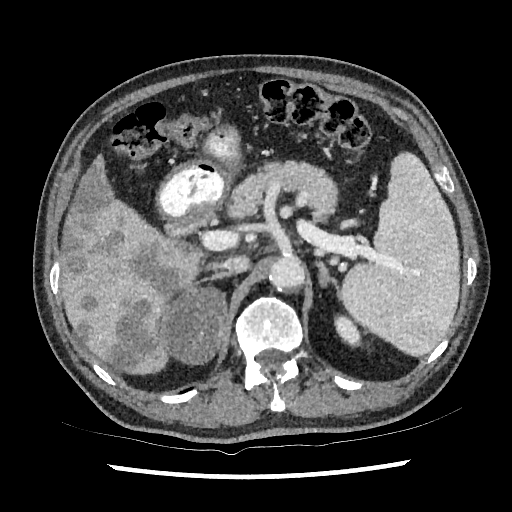

CT slice
9 hepatic lesion regions are located at bbox(172, 241, 196, 255); bbox(127, 239, 187, 296); bbox(105, 264, 119, 274); bbox(75, 320, 92, 344); bbox(105, 296, 162, 370); bbox(114, 215, 127, 226); bbox(80, 295, 98, 312); bbox(63, 157, 113, 276); bbox(88, 230, 124, 258). The liver is bounded by bbox(61, 194, 202, 373). The kidney appears at bbox(335, 317, 359, 343).